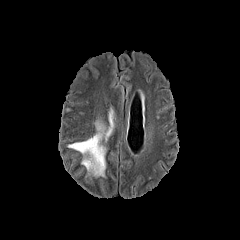
FLAIR MR image.
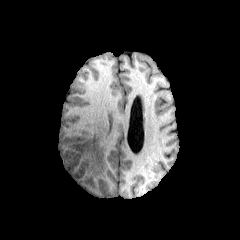
T1-weighted MR image.
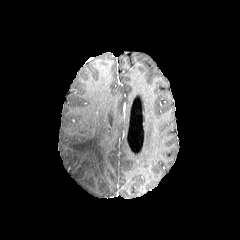
Same slice, post-contrast T1-weighted magnetic resonance.
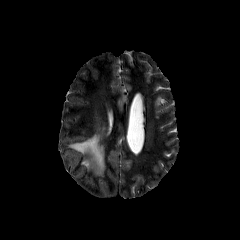
T2-weighted MR image.
edema: 67 108 113 177